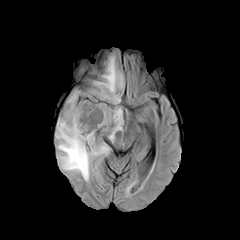
FLAIR MR image.
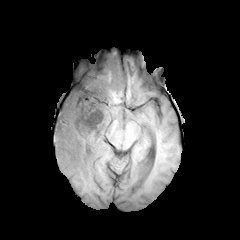
Same slice, T1-weighted MRI.
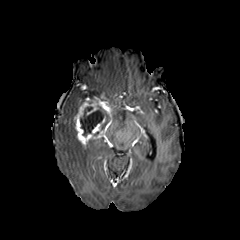
Post-contrast T1-weighted MR image.
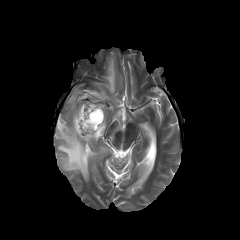
T2-weighted MR.
Enhancing tumor at x1=73, y1=98, x2=109, y2=145.
Edema at x1=104, y1=106, x2=123, y2=140; x1=56, y1=94, x2=109, y2=181; x1=95, y1=57, x2=123, y2=105.
Non-enhancing tumor core at x1=76, y1=91, x2=108, y2=109; x1=80, y1=107, x2=111, y2=134.